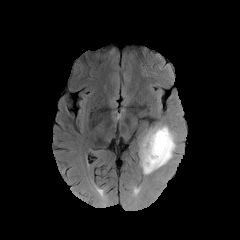
FLAIR magnetic resonance.
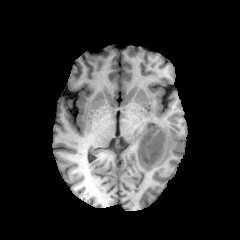
Same slice, T1-weighted magnetic resonance.
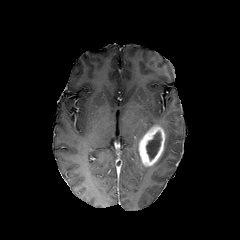
Same slice, post-contrast T1-weighted MRI.
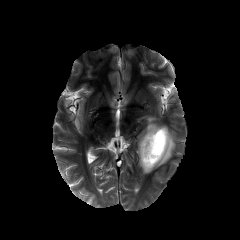
Same slice, T2-weighted MRI.
240x240 px
Segmented structures:
- non-enhancing tumor core: (146,131,161,160)
- enhancing tumor: (138,125,165,166)
- edema: (138,123,177,175)